MRI slice; Medial temporal lobe; 35x47 px 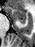
anterior hippocampus: [6,7,26,20] | posterior hippocampus: [20,21,25,23]